Brain, CT
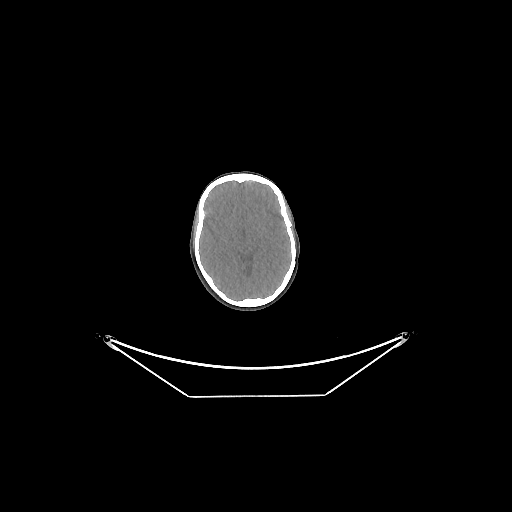

brain:
  - (left=199, top=180, right=291, bottom=301)